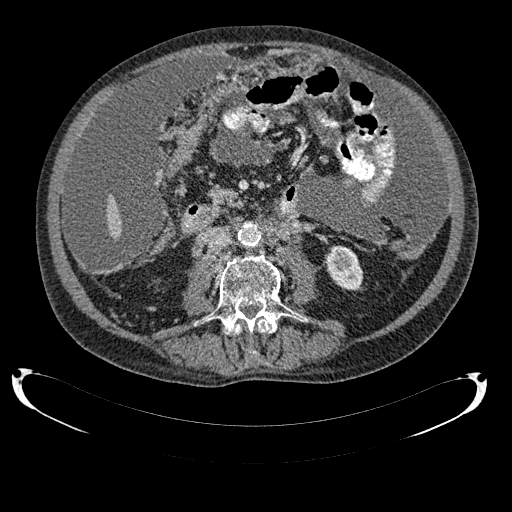

CT image, Abdomen, 512x512
Liver: <bbox>107, 196, 120, 237</bbox>.
Kidney: <bbox>326, 246, 362, 289</bbox>.